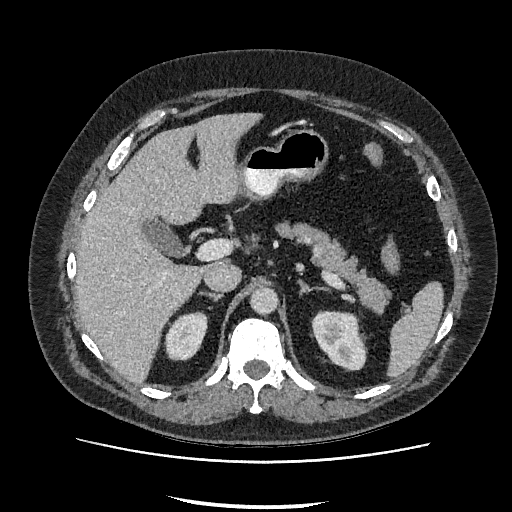
512x512 | CT image

Liver = x1=76, y1=114, x2=260, y2=382.
Kidney = x1=167, y1=315, x2=206, y2=358; x1=313, y1=312, x2=364, y2=369.